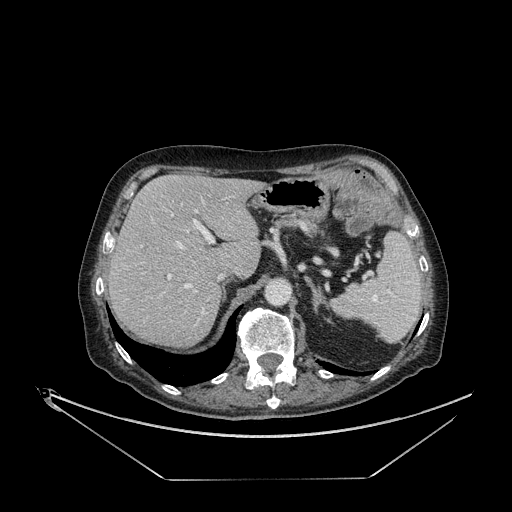 512x512, CT

Annotated regions:
• liver: [x1=109, y1=175, x2=262, y2=347]